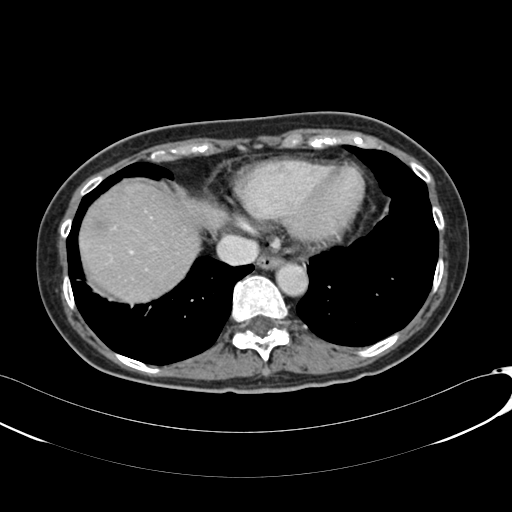
Image size 512x512. CT. liver:
  - box=[80, 183, 225, 300]
focal_liver_lesion:
  - box=[93, 219, 109, 231]